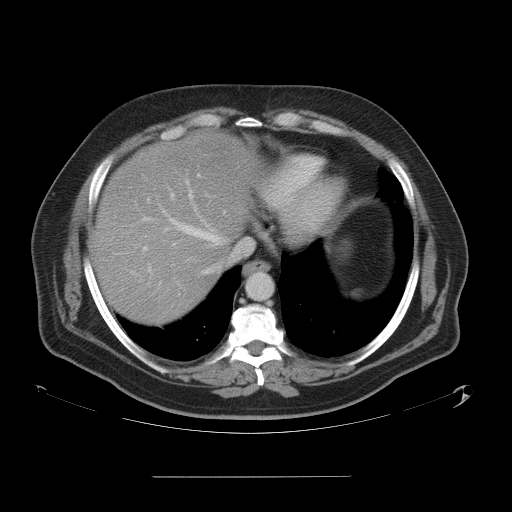
Computed tomography.
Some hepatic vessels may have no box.
<segmentation>
  <hepatic_vessel>l=142, t=217, r=148, b=221; l=164, t=228, r=167, b=231; l=143, t=248, r=146, b=250; l=148, t=198, r=149, b=201; l=170, t=219, r=225, b=246; l=171, t=194, r=174, b=198; l=203, t=270, r=209, b=273; l=132, t=272, r=135, b=273; l=198, t=174, r=199, b=176; l=173, t=243, r=175, b=244; l=218, t=266, r=219, b=268; l=159, t=282, r=160, b=284</hepatic_vessel>
</segmentation>